CT slice. 512x512 px.

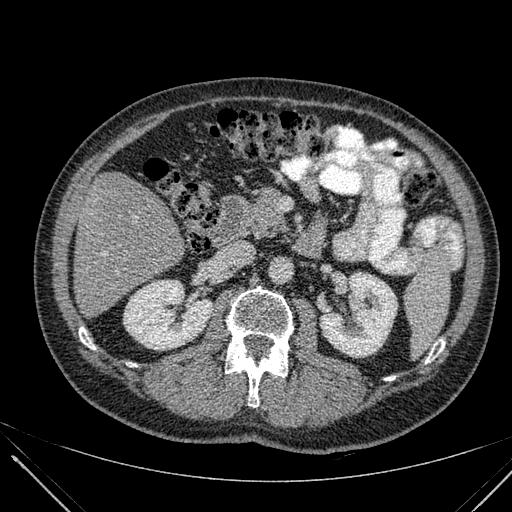

2 kidney regions are bounded by [124,280,212,349], [321,273,397,356]. The liver lies within [73,172,185,317].